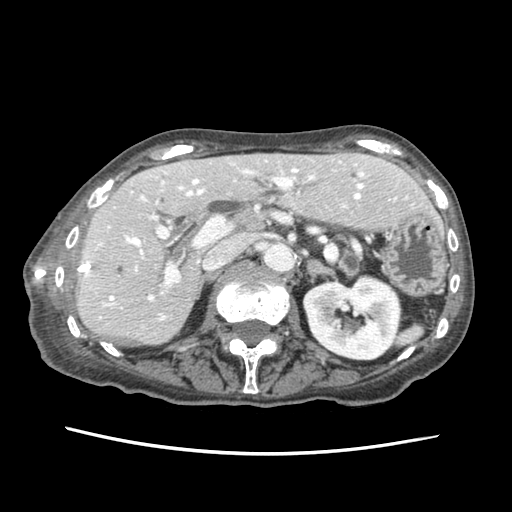

Computed tomography; Image size 512x512
Pancreas = x1=340 y1=249 x2=359 y2=275.